CT image

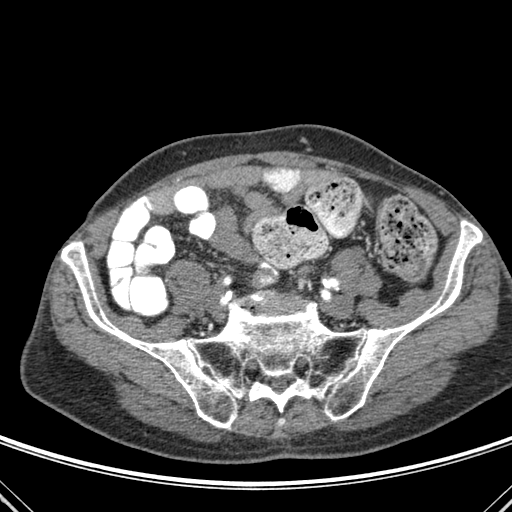 The bone lies within 61:220:482:429.